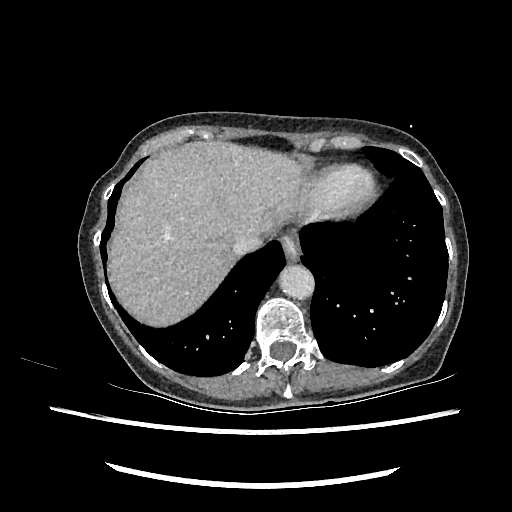 CT. 512x512 px. Liver at bbox=[112, 142, 304, 324].